CT scan slice
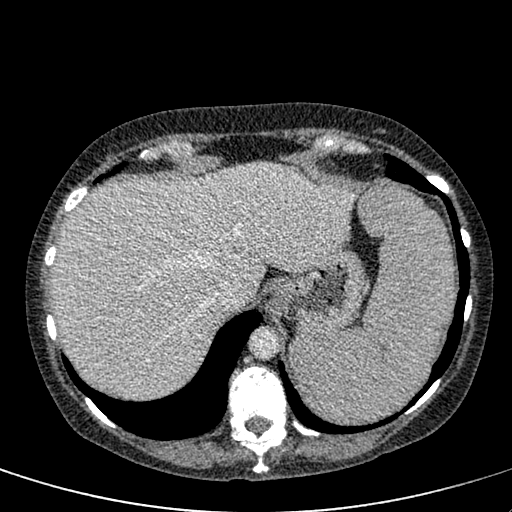
The liver lies within (x1=55, y1=163, x2=358, y2=398).